Computed tomography | Slice 35/537

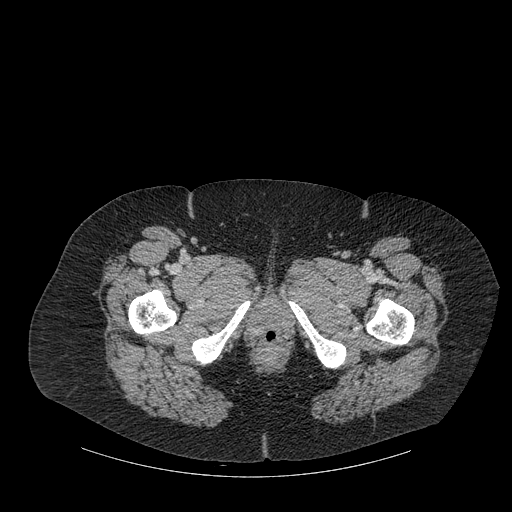
<segmentation>
  <bone>[x1=289, y1=301, x2=345, y2=367], [x1=366, y1=299, x2=414, y2=344], [x1=128, y1=290, x2=176, y2=334], [x1=192, y1=301, x2=249, y2=363]</bone>
</segmentation>